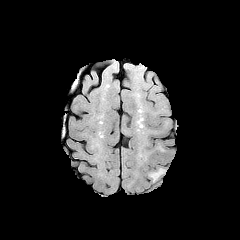
FLAIR magnetic resonance.
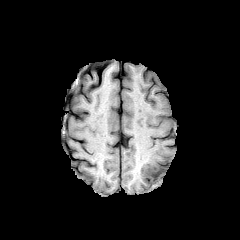
Same slice, T1-weighted magnetic resonance.
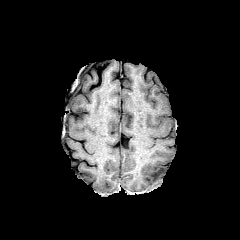
Post-contrast T1-weighted MRI.
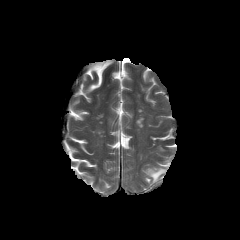
Same slice, T2-weighted magnetic resonance.
Head, Image size 240x240
<segmentation>
  <edema>x1=149 y1=167 x2=164 y2=181</edema>
</segmentation>